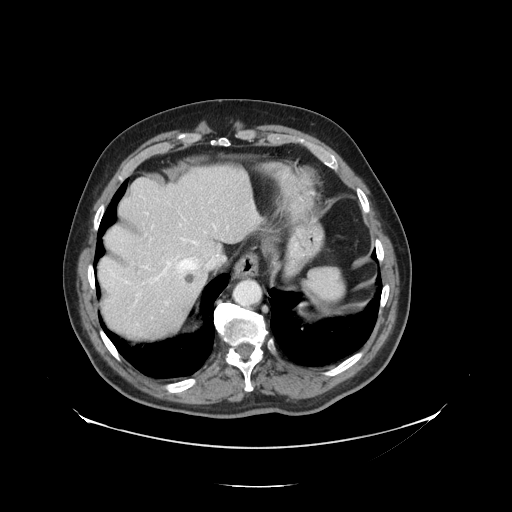

CT image

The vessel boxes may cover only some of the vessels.
The liver tumor is at (186,275,193,282). 12 hepatic vessel regions appear at (181,274,183,277), (214,226,215,229), (207,264,208,267), (152,226,153,228), (192,276,206,299), (144,267,149,268), (191,241,196,244), (167,262,170,268), (155,269,166,280), (190,267,198,271), (212,255,218,260), (165,302,168,303).